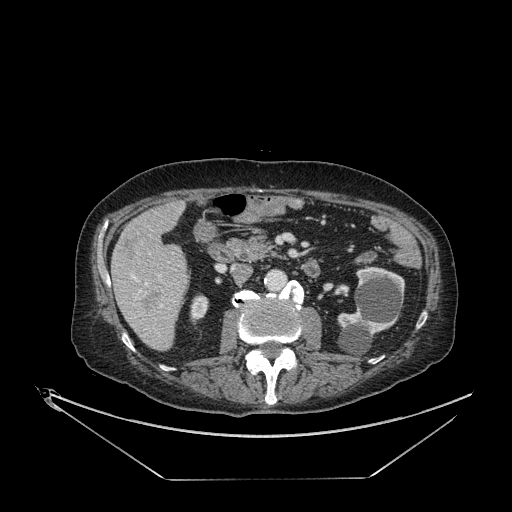

CT, Abdomen, 512x512 px

2 hepatic lesion regions are located at 142 290 161 312, 121 238 138 257. The liver appears at 112 201 187 350. 5 kidney regions appear at 356 267 404 294, 191 296 207 318, 323 283 332 290, 335 285 348 294, 338 308 395 334.